FLAIR magnetic resonance.
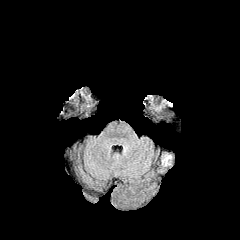
T1-weighted MRI.
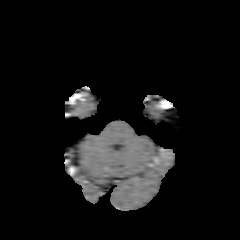
Post-contrast T1-weighted MR image.
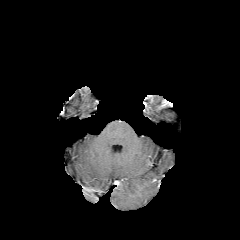
T2-weighted magnetic resonance.
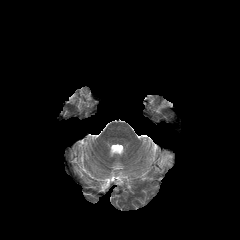
240x240 px. Head.
Edema = bbox(161, 155, 171, 166).